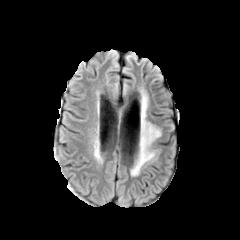
FLAIR MR.
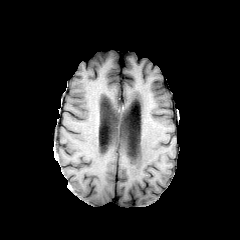
T1-weighted MR image of the same slice.
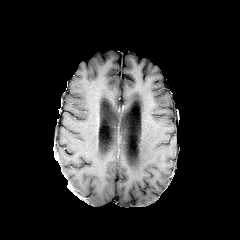
Post-contrast T1-weighted MR image.
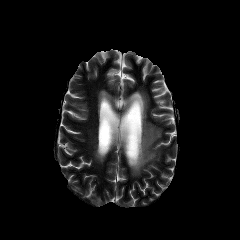
T2-weighted MR image.
Edema at <box>132,93,160,175</box>.